Slice 89 of 155. Field of view 240x240 mm. Image size 240x240.
FLAIR MR image.
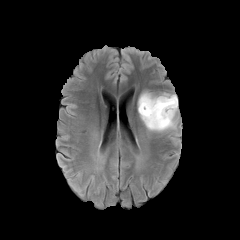
T1-weighted MR.
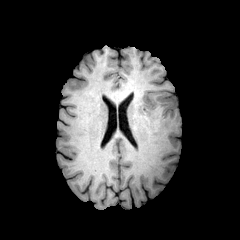
Post-contrast T1-weighted MR image.
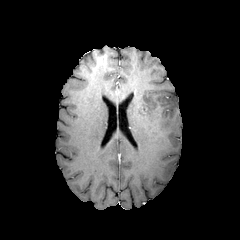
T2-weighted MR image.
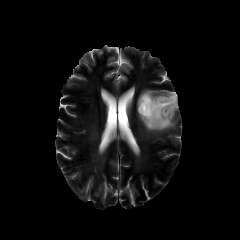
edema: l=137, t=90, r=178, b=133 | non-enhancing tumor core: l=138, t=97, r=170, b=121